Computed tomography. Slice 447 of 856. 512x512 px. 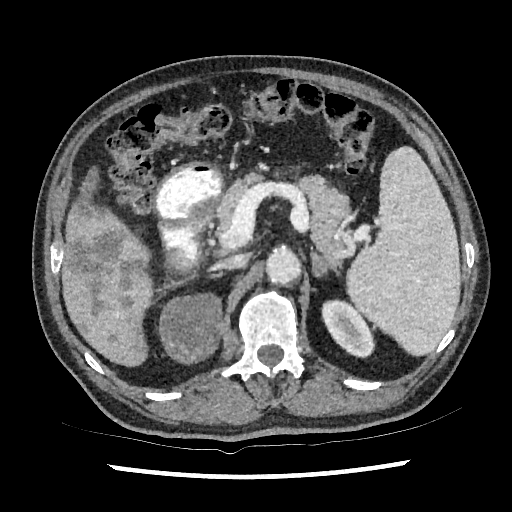 Liver: (x1=62, y1=211, x2=162, y2=364), (x1=89, y1=186, x2=104, y2=209).
Liver lesion: (x1=106, y1=333, x2=117, y2=344), (x1=63, y1=227, x2=146, y2=317), (x1=71, y1=179, x2=107, y2=218).
Kidney: (x1=322, y1=301, x2=373, y2=356).